FLAIR MR.
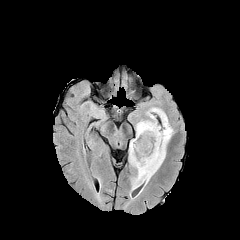
T1-weighted magnetic resonance.
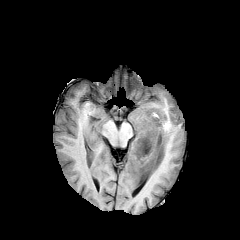
Post-contrast T1-weighted magnetic resonance.
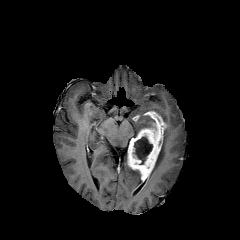
T2-weighted MR.
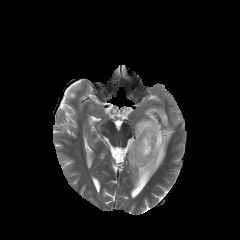
Findings:
• edema: rect(134, 118, 147, 136); rect(144, 107, 173, 186); rect(131, 170, 143, 188)
• non-enhancing tumor core: rect(139, 115, 156, 131); rect(133, 135, 153, 164)
• enhancing tumor: rect(128, 111, 166, 181)